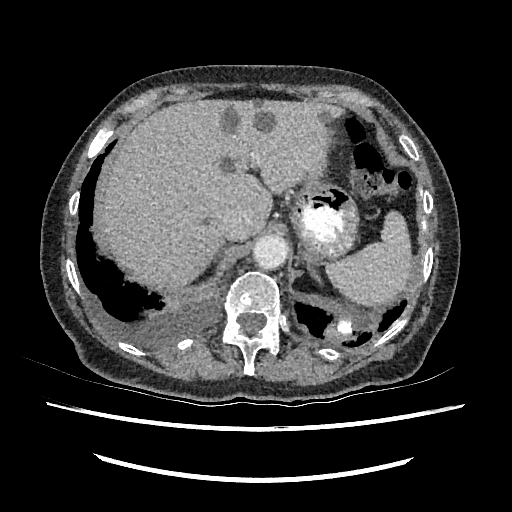

CT slice; Liver; Image size 512x512

Liver at 103,100,343,286.
Focal liver lesion at 253,101,261,107; 254,111,275,131; 220,158,236,174; 319,110,332,125; 223,105,239,132.